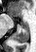

Image size 36x52. MRI slice.

Anterior hippocampus: bbox=[10, 14, 11, 16].
Posterior hippocampus: bbox=[15, 25, 29, 42].